Field of view 400 mm wide, 1.37 mm slice spacing. Cardiac. 320x320. MR. 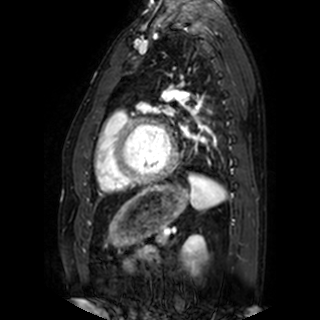

{"left_atrium": ["x1=181, y1=125, x2=188, y2=135"]}